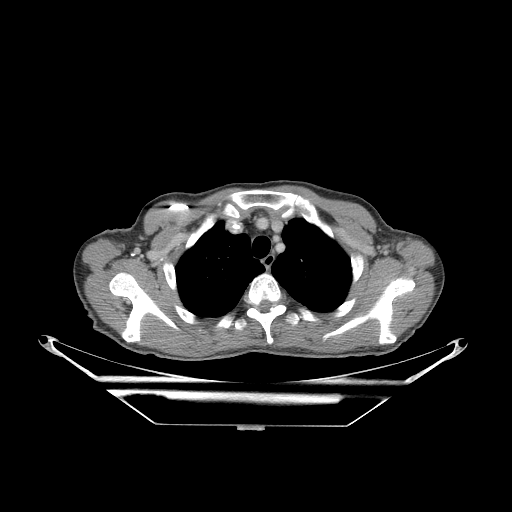 CT scan slice. 512x512.

Lung — region(175, 221, 263, 317); region(272, 217, 351, 312).
Bone — region(302, 311, 315, 320); region(163, 263, 175, 289); region(353, 256, 362, 280); region(109, 273, 177, 341); region(245, 274, 285, 343); region(186, 215, 217, 247); region(217, 318, 231, 327); region(336, 299, 354, 315); region(230, 190, 317, 224); region(224, 203, 238, 217); region(175, 306, 193, 322); region(368, 278, 414, 343); region(168, 203, 187, 212); region(327, 316, 364, 337).